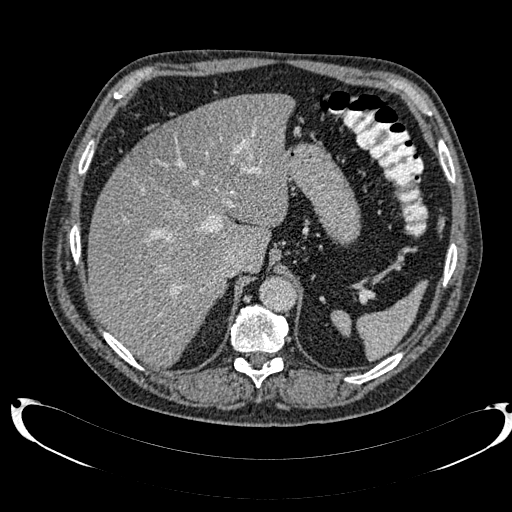

512x512. Liver. Computed tomography. Liver at box(144, 122, 170, 139); box(87, 93, 294, 366).
Hepatic lesion at box(133, 98, 245, 205).